FLAIR magnetic resonance.
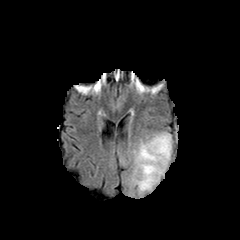
T1-weighted magnetic resonance.
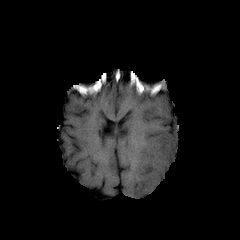
Post-contrast T1-weighted magnetic resonance.
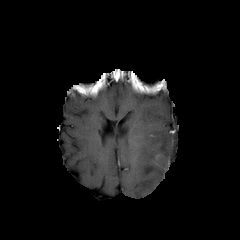
T2-weighted MR image.
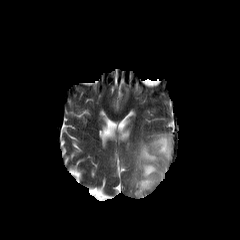
Annotated regions:
- edema: x1=130, y1=132, x2=173, y2=195